CT slice, 512x512 px, Field of view 392 mm wide, 2.50 mm slice spacing 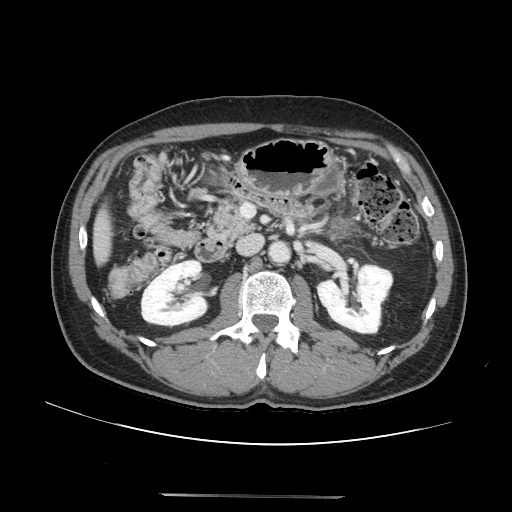

The pancreas is bounded by [207, 197, 254, 243].